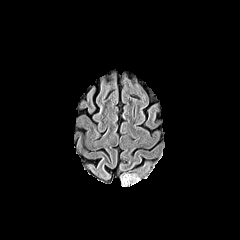
FLAIR magnetic resonance.
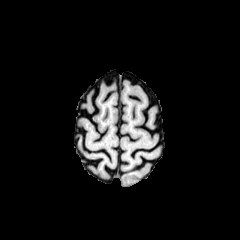
T1-weighted MR.
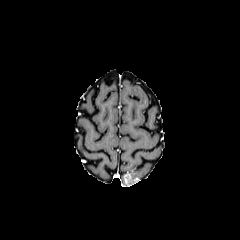
Same slice, post-contrast T1-weighted MR image.
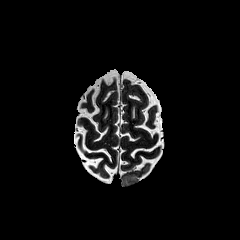
T2-weighted magnetic resonance of the same slice.
Brain.
Enhancing tumor — 124 172 132 184.